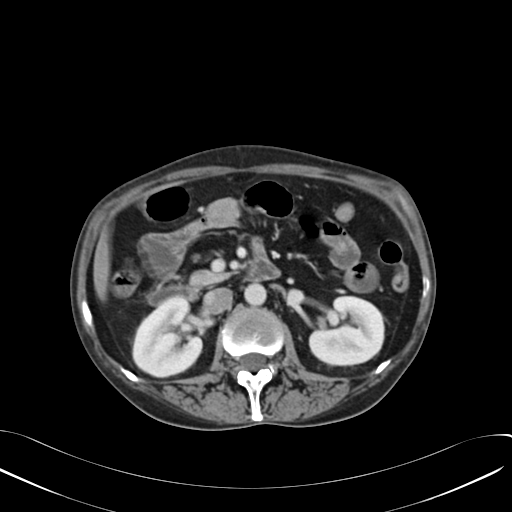 512x512 px; CT slice

Kidney: bbox(310, 297, 382, 364); bbox(134, 298, 201, 376).
Liver: bbox(95, 227, 108, 297).